CT; Abdomen

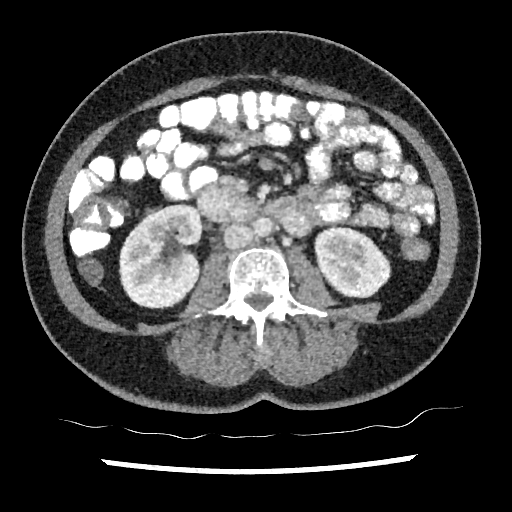

kidney: (left=315, top=228, right=388, bottom=296), (left=120, top=205, right=201, bottom=307)